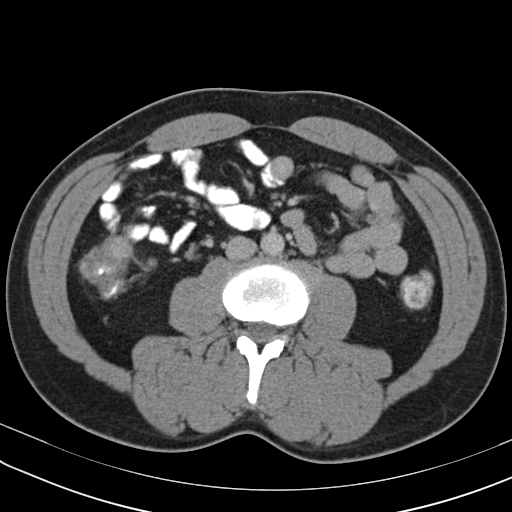

512x512 px; CT slice

colon tumor: x1=81 y1=236 x2=131 y2=290